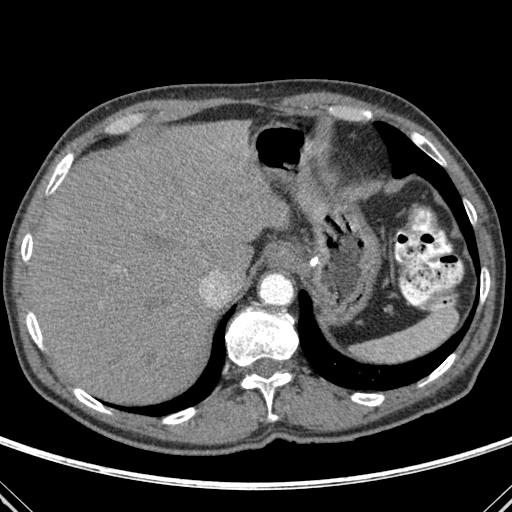
Abdomen. CT slice. <segmentation>
  <liver>region(28, 119, 290, 404)</liver>
  <lung>region(298, 290, 476, 390); region(105, 306, 235, 416); region(374, 122, 476, 267)</lung>
  <focal_liver_lesion>region(239, 194, 251, 201)</focal_liver_lesion>
  <bone>region(21, 234, 32, 261); region(46, 154, 72, 193); region(412, 133, 445, 165); region(464, 200, 476, 223); region(421, 354, 455, 385); region(26, 312, 42, 348); region(73, 388, 110, 413); region(351, 393, 384, 406); region(225, 307, 298, 367); region(163, 408, 196, 424); region(241, 371, 291, 420); region(480, 268, 489, 302)</bone>
</segmentation>